Pelvis. CT slice. Slice 143 of 846. Image size 512x512. 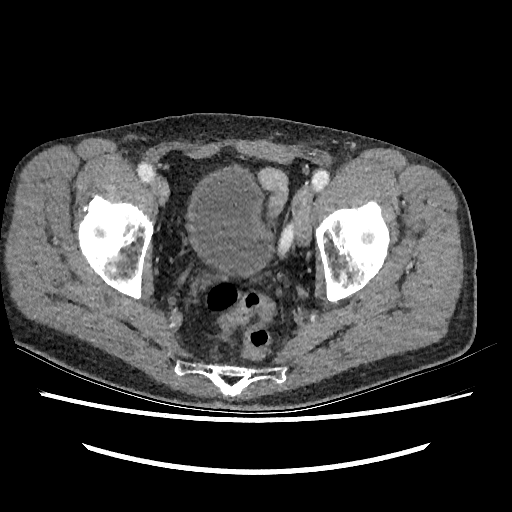
<segmentation>
  <urinary_bladder>(191, 170, 270, 275)</urinary_bladder>
</segmentation>